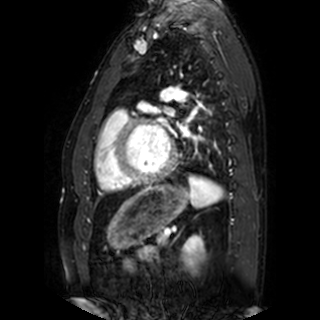
MR. Cardiac.

{
  "left_atrium": [
    "region(178, 123, 188, 135)"
  ]
}